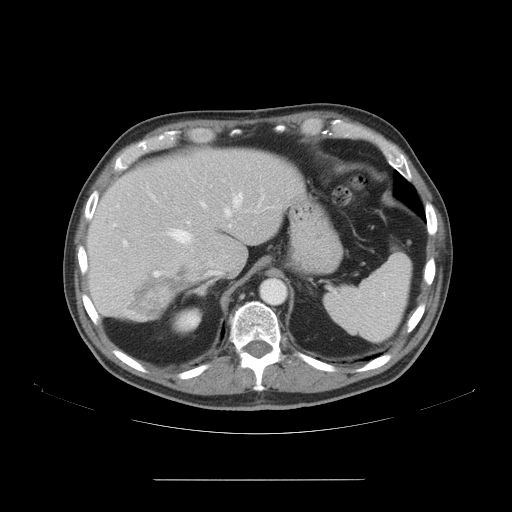 CT slice; Liver
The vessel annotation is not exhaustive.
The liver tumor appears at rect(126, 265, 192, 319). 9 hepatic vessel regions are bounded by rect(218, 272, 219, 273); rect(186, 220, 190, 224); rect(201, 203, 205, 206); rect(209, 261, 213, 264); rect(123, 241, 126, 245); rect(165, 228, 192, 245); rect(229, 224, 231, 227); rect(224, 190, 241, 217); rect(116, 204, 119, 208).